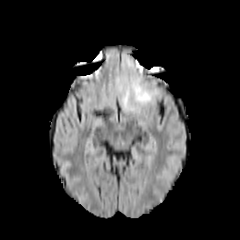
FLAIR MRI.
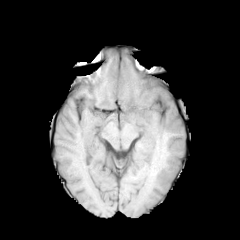
T1-weighted MRI.
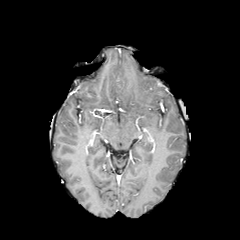
Post-contrast T1-weighted MR image.
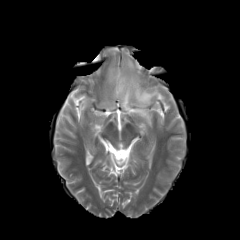
T2-weighted MR image of the same slice.
Head.
2 edema regions are located at <bbox>135, 86, 160, 107</bbox>, <bbox>115, 58, 138, 107</bbox>.